Head; 240x240
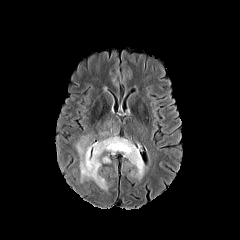
FLAIR MRI.
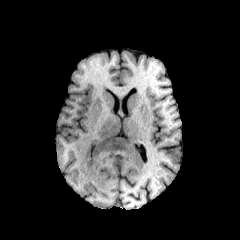
T1-weighted MR image.
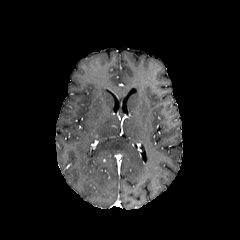
Same slice, post-contrast T1-weighted MR.
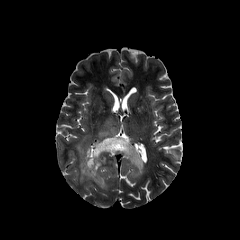
T2-weighted MR image.
edema:
  - bbox=[76, 135, 144, 189]